Image size 512x512. Image width 415 mm. Slice 59 of 97. Abdomen. Computed tomography.

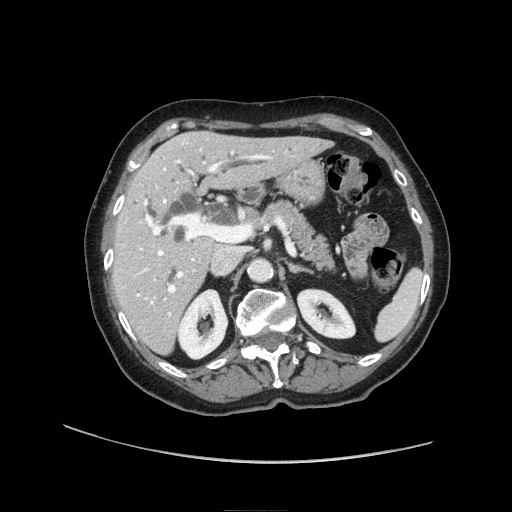 pancreas:
  - box=[264, 200, 334, 270]